Field of view 240x240 mm
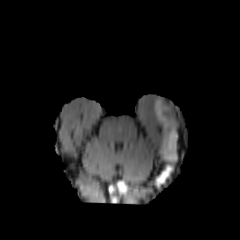
FLAIR MRI.
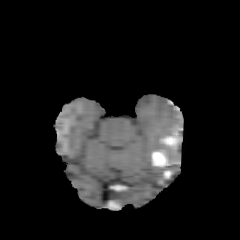
T1-weighted MRI.
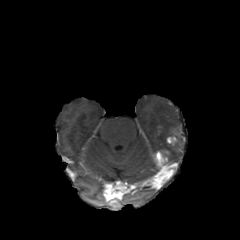
Post-contrast T1-weighted MR image.
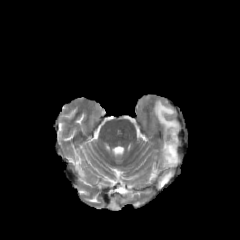
T2-weighted MR.
edema:
  - bbox(153, 99, 181, 164)
enhancing_tumor:
  - bbox(166, 130, 182, 145)
  - bbox(156, 150, 167, 164)
non-enhancing_tumor_core:
  - bbox(175, 135, 181, 145)